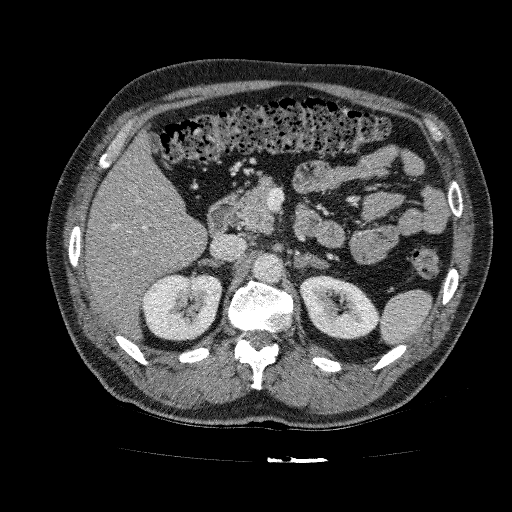 CT slice; Abdomen; 512x512
The liver is bounded by {"x1": 85, "y1": 127, "x2": 207, "y2": 339}. 2 kidney regions are bounded by {"x1": 141, "y1": 275, "x2": 221, "y2": 339}, {"x1": 301, "y1": 276, "x2": 378, "y2": 338}.